FLAIR MR.
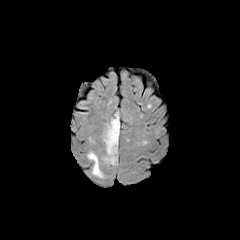
T1-weighted MRI.
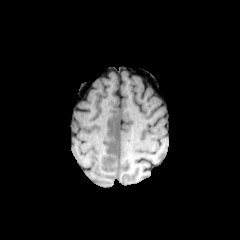
Post-contrast T1-weighted magnetic resonance.
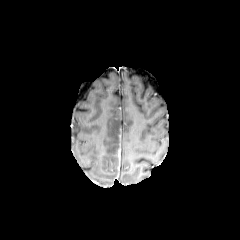
T2-weighted MR.
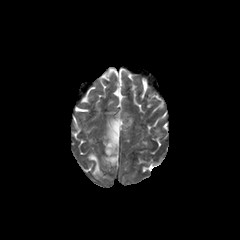
Brain
edema:
  - 87,152,103,177
  - 102,113,119,165
non-enhancing_tumor_core:
  - 112,148,118,161